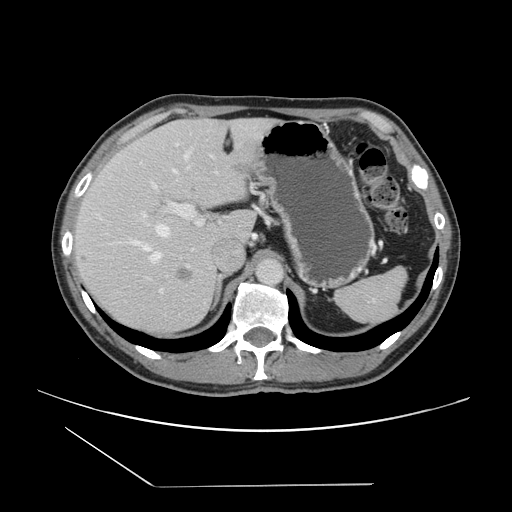

CT image
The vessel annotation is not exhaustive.
Segmented structures:
* liver tumor: left=177, top=268, right=194, bottom=282
* hepatic vessel: left=153, top=252, right=155, bottom=253; left=99, top=216, right=100, bottom=218; left=169, top=230, right=169, bottom=233; left=172, top=169, right=175, bottom=171; left=142, top=216, right=144, bottom=219; left=124, top=240, right=128, bottom=242; left=148, top=278, right=150, bottom=279; left=184, top=148, right=191, bottom=158; left=141, top=161, right=142, bottom=163